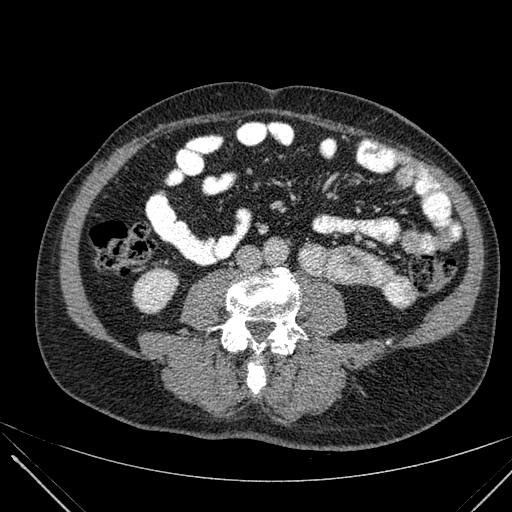

CT image | Abdomen

The kidney is at bbox=[134, 269, 177, 312].